Thorax | Slice index 168 | CT scan slice 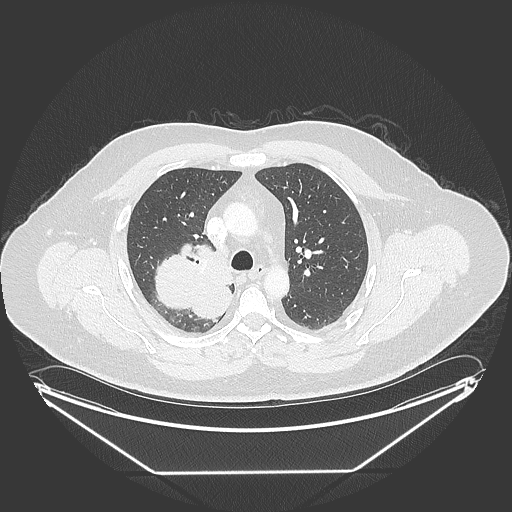
lung_tumor:
  - <box>156,245,232,323</box>